Liver. Field of view 380 mm wide, 1.50 mm slice spacing. CT scan slice.
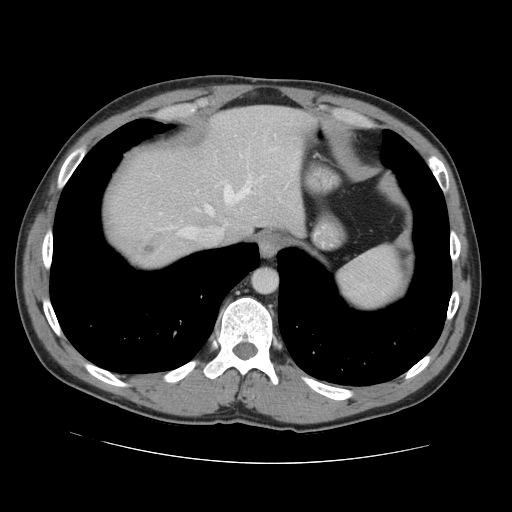 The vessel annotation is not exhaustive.
Liver tumor at (145,246,153,253).
Hepatic vessel at (159,212,161,214), (194,208,199,211), (178,227,190,234), (249,174,250,177), (240,155,241,156), (285,185,286,187), (204,205,213,214), (269,148,276,150), (220,179,250,203), (219,222,228,229).